Image size 240x240; Brain; Field of view 240x240 mm
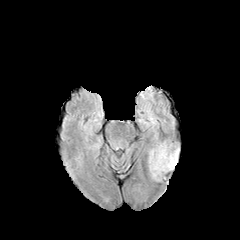
FLAIR MR image.
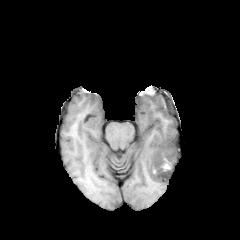
Same slice, T1-weighted MR image.
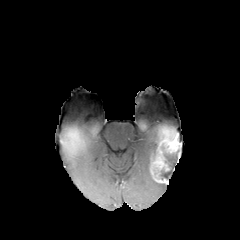
Post-contrast T1-weighted MR image.
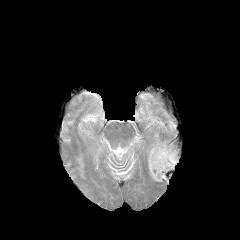
T2-weighted magnetic resonance.
The edema appears at (148,142,162,178). The non-enhancing tumor core is bounded by (150,142,183,184). The enhancing tumor lies within (165,140,181,150).